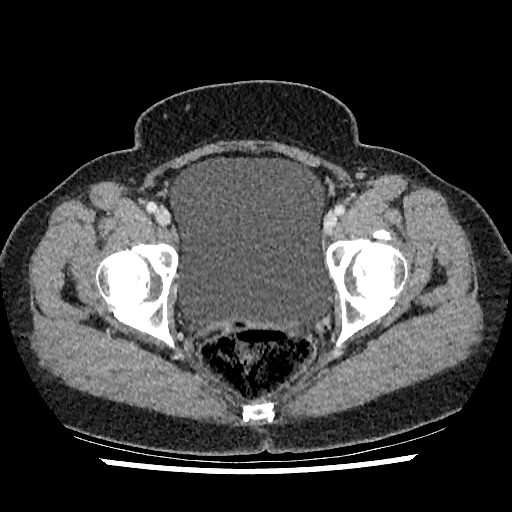
512x512 px, CT, Lower abdomen

urinary_bladder:
  - {"x1": 170, "y1": 157, "x2": 333, "y2": 333}